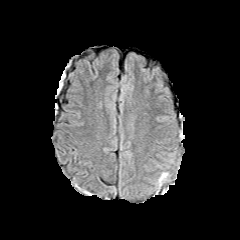
FLAIR MR.
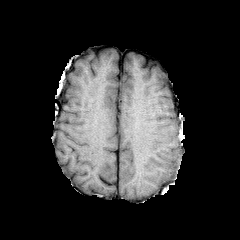
T1-weighted MRI of the same slice.
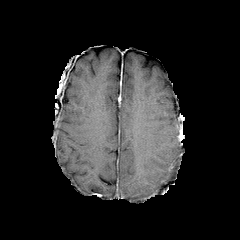
Post-contrast T1-weighted magnetic resonance of the same slice.
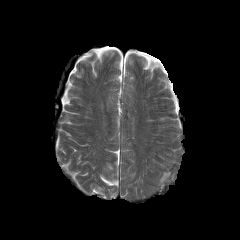
T2-weighted MRI of the same slice.
240x240 px.
Edema = bbox(157, 172, 169, 185).